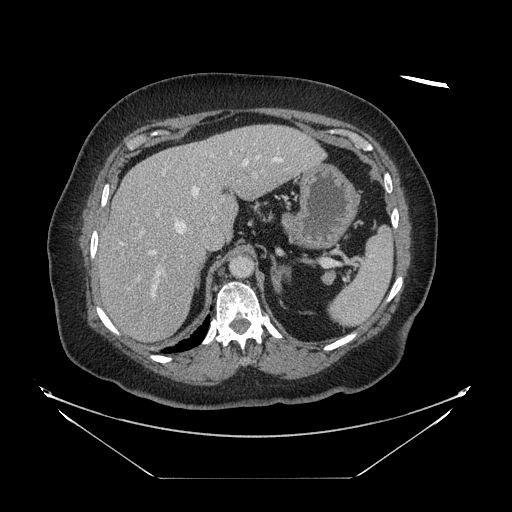 Abdomen, CT image
pancreas:
  - box=[324, 271, 335, 283]